CT. Image size 512x512. Slice index 26. 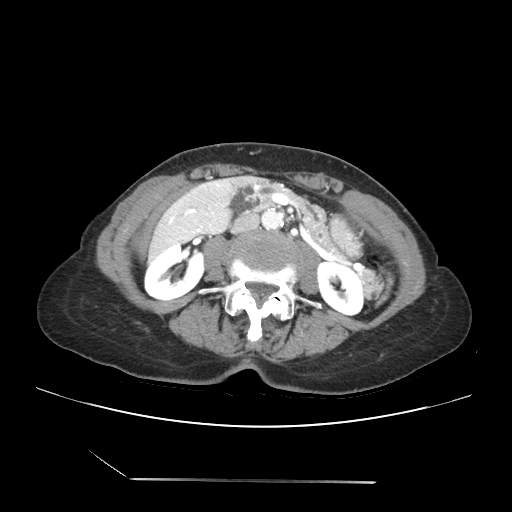

Pancreas = box(229, 181, 349, 264).